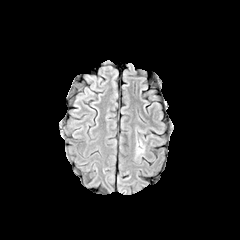
FLAIR magnetic resonance.
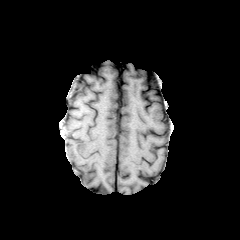
Same slice, T1-weighted MRI.
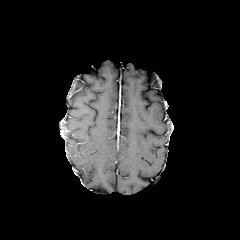
Post-contrast T1-weighted MR image.
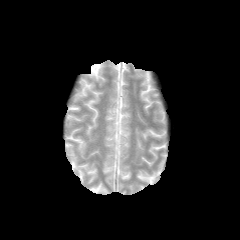
T2-weighted magnetic resonance.
Brain.
Edema at 137 141 143 153.